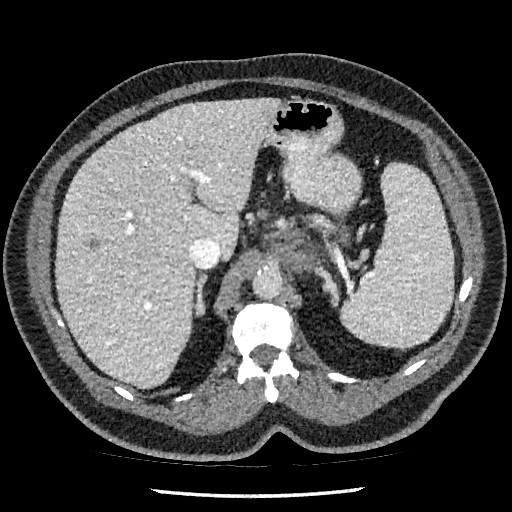
CT image. The liver is bounded by (55, 99, 278, 387). The liver lesion appears at (83, 239, 99, 247).